Computed tomography; Slice index 449; 512x512 px; Abdomen
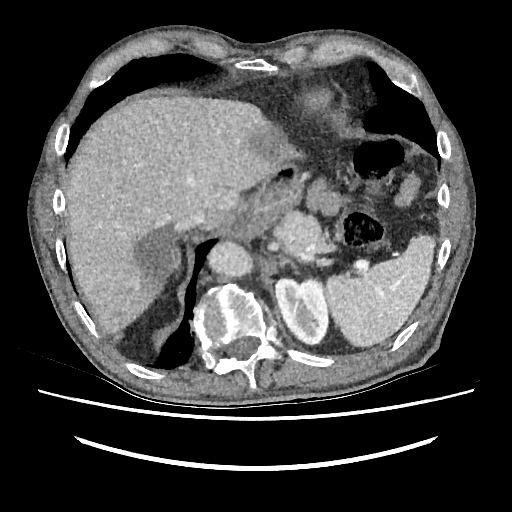
<segmentation>
  <liver>left=172, top=246, right=176, bottom=271; left=67, top=96, right=298, bottom=331</liver>
  <kidney>left=276, top=279, right=327, bottom=343</kidney>
  <focal_liver_lesion>left=126, top=223, right=176, bottom=294; left=250, top=124, right=283, bottom=158</focal_liver_lesion>
</segmentation>